Medial temporal lobe. Magnetic resonance. 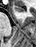 Anterior hippocampus = <box>12,5,24,11</box>.